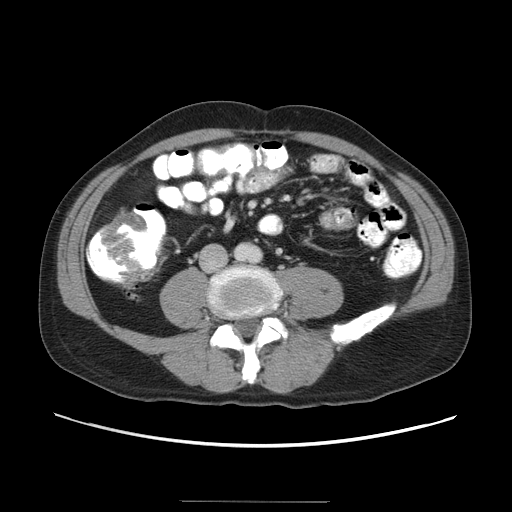

CT image

The colon tumor lies within box(101, 212, 152, 284).